FLAIR magnetic resonance.
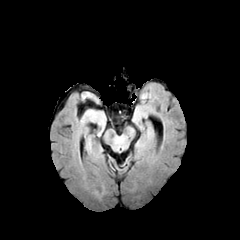
T1-weighted magnetic resonance.
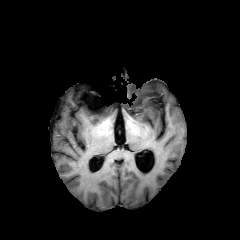
Post-contrast T1-weighted MR.
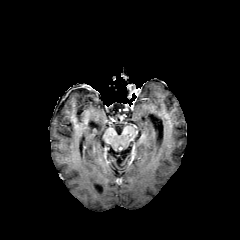
T2-weighted MR.
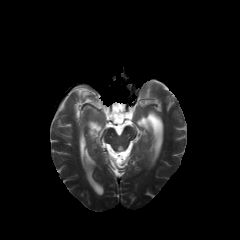
Brain; Image size 240x240
Edema: 147:124:153:138, 140:92:151:104, 133:107:144:129.